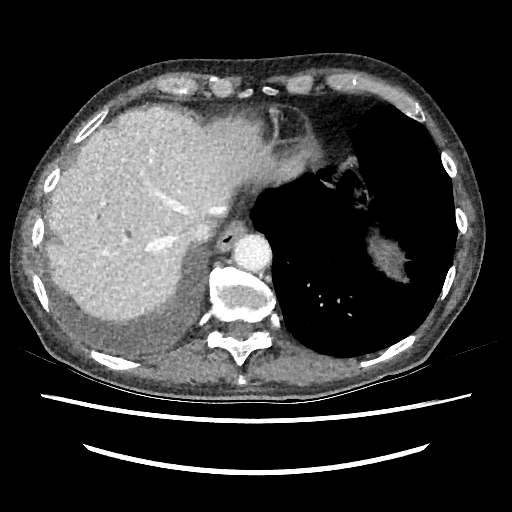

CT slice.
Liver — (left=47, top=108, right=277, bottom=319).